FLAIR MR image.
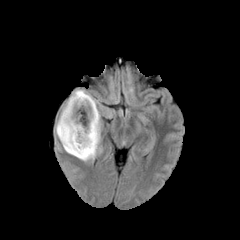
T1-weighted MR image.
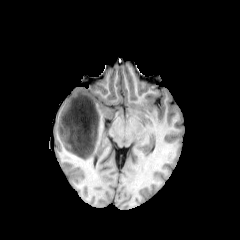
Post-contrast T1-weighted MR image.
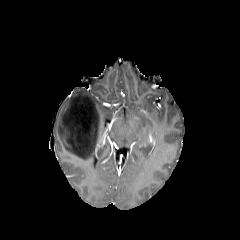
T2-weighted MRI.
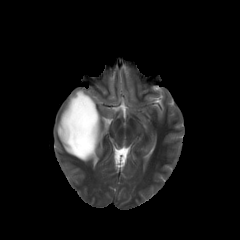
Brain
Segmented structures:
• edema: l=78, t=154, r=96, b=162; l=56, t=88, r=103, b=154
• non-enhancing tumor core: l=62, t=94, r=104, b=158